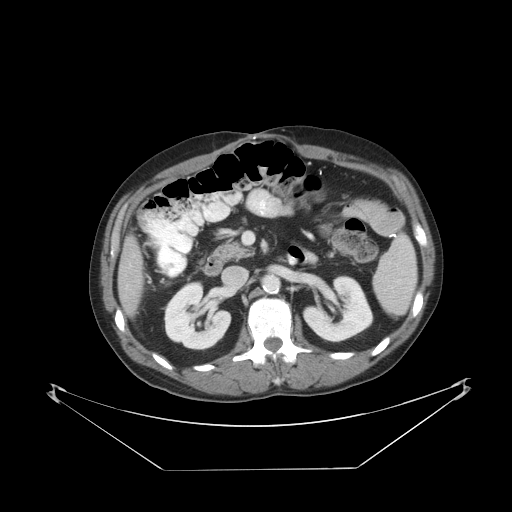
512x512 px, CT slice

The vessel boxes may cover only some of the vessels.
hepatic vessel: (left=133, top=254, right=135, bottom=256)